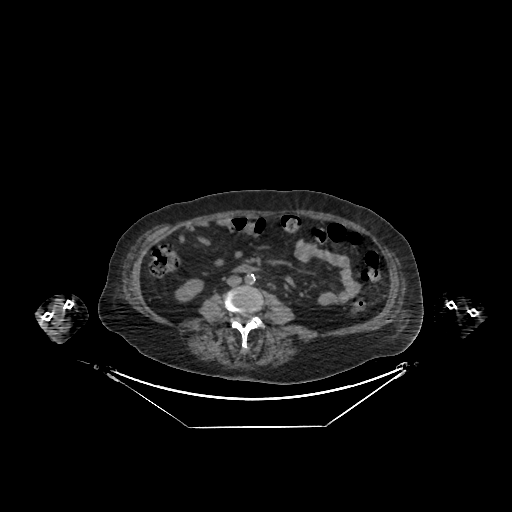

Computed tomography
The kidney is bounded by x1=175 y1=279 x2=203 y2=301.